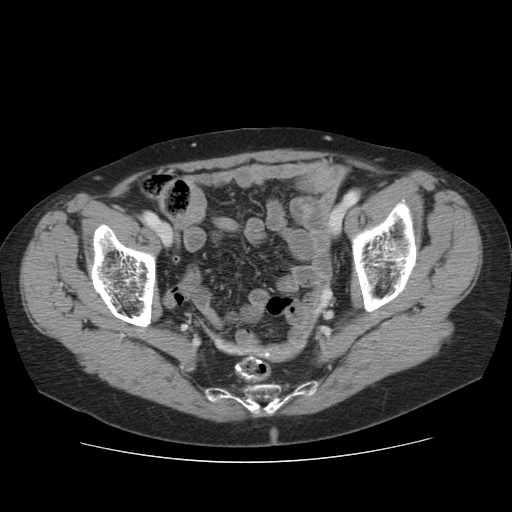
CT slice | Image size 512x512

<segmentation>
  <bone>(x1=348, y1=199, x2=421, y2=313), (x1=205, y1=381, x2=318, y2=412), (x1=88, y1=223, x2=159, y2=331)</bone>
</segmentation>